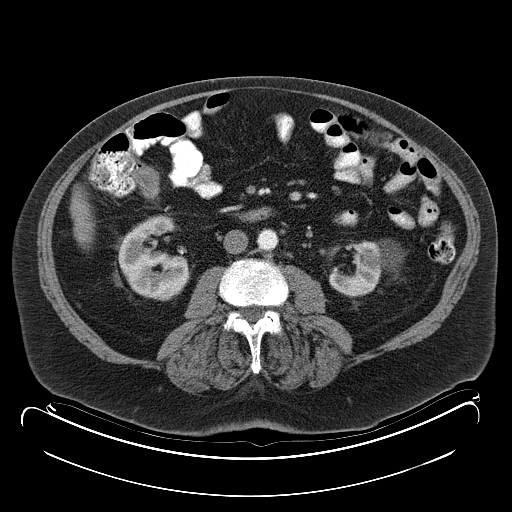 512x512. Computed tomography.

<segmentation>
  <colon_tumor>x1=134 y1=167 x2=158 y2=197</colon_tumor>
</segmentation>